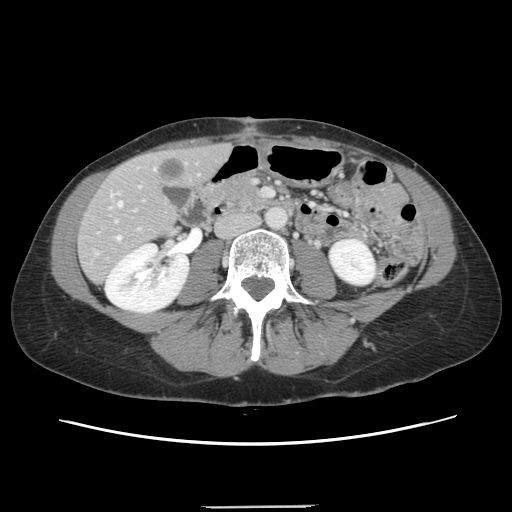
CT | Abdomen
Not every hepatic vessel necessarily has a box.
Liver tumor = <box>159,158,184,180</box>.
Hepatic vessel = <box>108,207,111,208</box>, <box>137,228,140,229</box>, <box>117,201,121,206</box>, <box>111,191,119,198</box>, <box>116,236,120,239</box>, <box>115,220,117,221</box>, <box>95,252,98,254</box>.